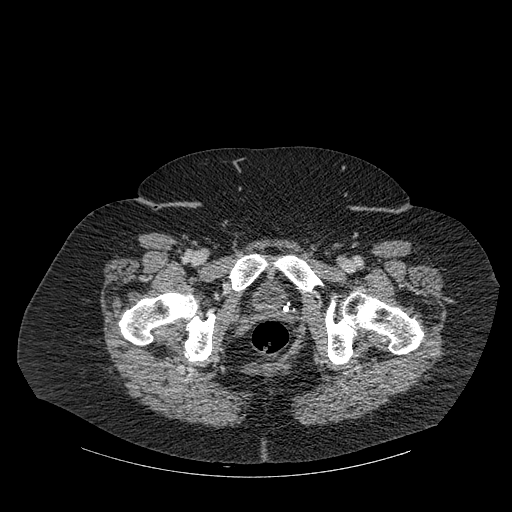
Computed tomography

Bone: bounding box 229:254:267:290, 274:255:323:291, 119:292:215:361, 325:292:423:364.